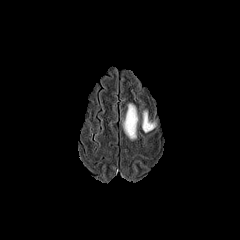
FLAIR MRI.
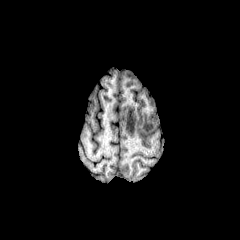
T1-weighted MR of the same slice.
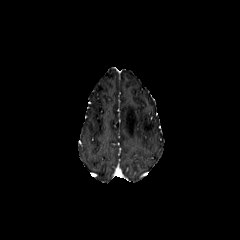
Post-contrast T1-weighted magnetic resonance.
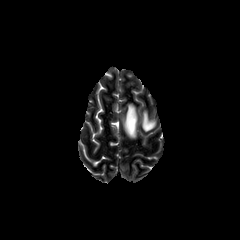
T2-weighted MR of the same slice.
Brain
Edema: x1=124 y1=104 x2=137 y2=138, x1=142 y1=111 x2=155 y2=132.